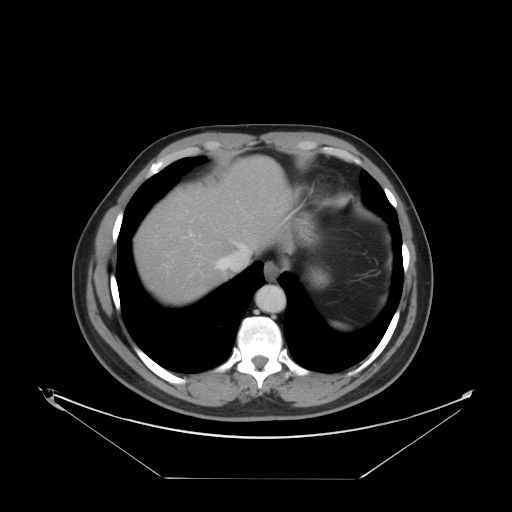

CT image; Liver

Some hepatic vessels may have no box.
hepatic vessel: 237,244,245,249; 217,253,247,269; 189,233,191,236